CT scan slice
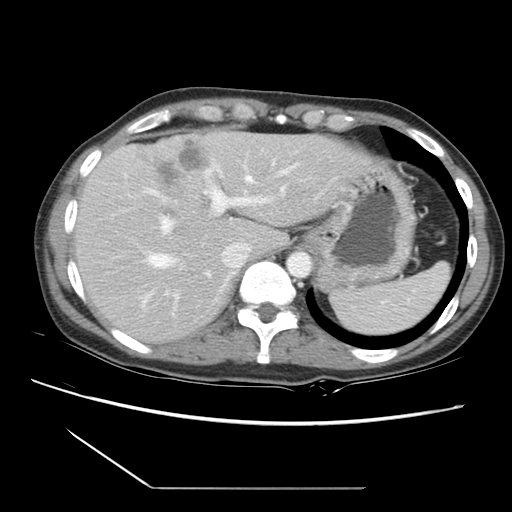 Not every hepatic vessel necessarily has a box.
Annotated regions:
• liver tumor: [150,138,211,219]
• hepatic vessel: [160,216,173,233], [140,291,153,311], [277,163,298,175], [206,272,210,277], [122,172,126,178], [165,291,179,315], [272,159,275,163], [180,265,182,268], [204,159,271,214], [127,194,137,198], [281,186,285,195], [222,243,250,265], [143,188,161,201], [143,254,176,267], [243,152,253,183]